FLAIR MRI.
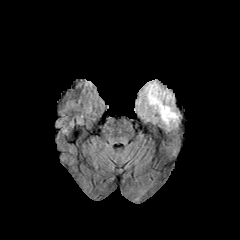
T1-weighted MR.
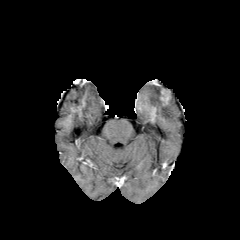
Post-contrast T1-weighted MRI.
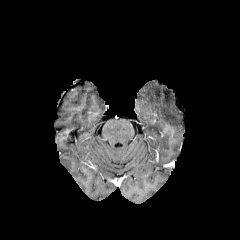
T2-weighted MR.
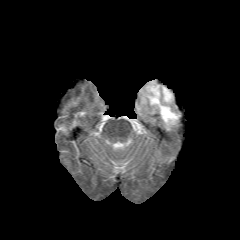
The edema is bounded by {"x1": 135, "y1": 81, "x2": 180, "y2": 130}.